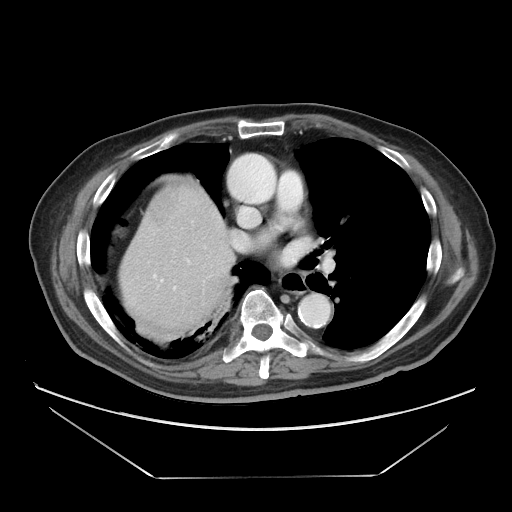 CT slice. Liver.

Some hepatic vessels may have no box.
Segmented structures:
* hepatic vessel: bbox=[160, 279, 162, 281]; bbox=[174, 287, 175, 288]